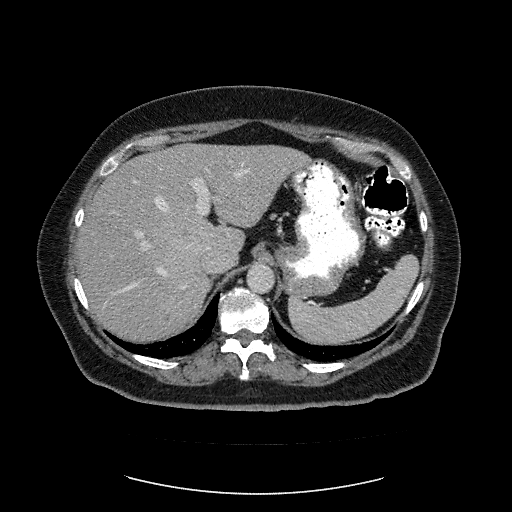 Abdomen, CT slice
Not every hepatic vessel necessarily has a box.
Hepatic vessel: 186, 177, 221, 214; 133, 181, 137, 182; 111, 293, 115, 294; 155, 197, 167, 210; 141, 240, 149, 249; 158, 268, 166, 274; 235, 170, 247, 176; 159, 167, 160, 168; 182, 285, 185, 288; 116, 282, 138, 292; 135, 230, 143, 237.